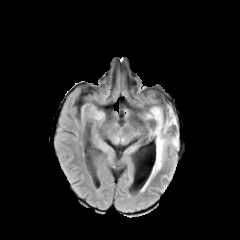
FLAIR MR image.
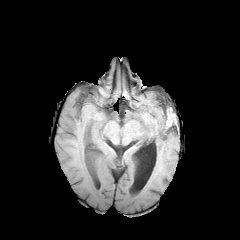
T1-weighted MR image.
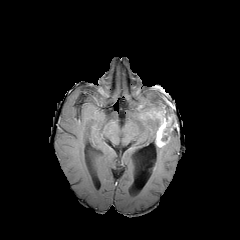
Post-contrast T1-weighted magnetic resonance of the same slice.
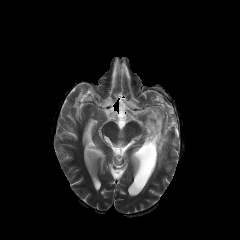
T2-weighted magnetic resonance.
Brain
Enhancing tumor at box=[152, 110, 176, 147].
Edema at box=[149, 128, 178, 179].
Non-enhancing tumor core at box=[164, 104, 177, 129]; box=[148, 106, 163, 139].